Brain.
FLAIR magnetic resonance.
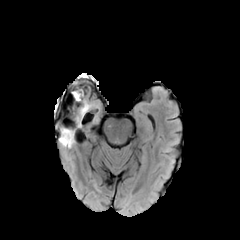
T1-weighted MR image.
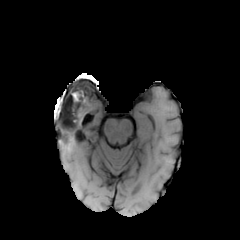
Post-contrast T1-weighted magnetic resonance.
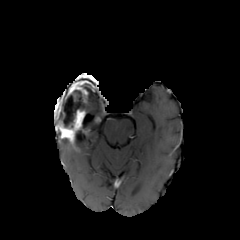
T2-weighted MR.
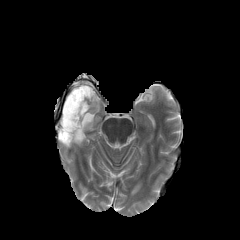
* enhancing tumor: [56,109,84,141]
* edema: [59,137,74,148], [80,99,91,112]
* non-enhancing tumor core: [58,100,79,127]